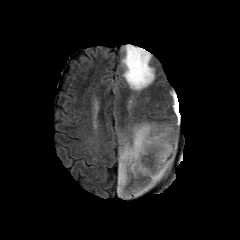
FLAIR MR image.
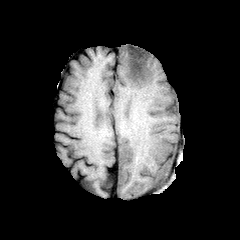
T1-weighted MRI of the same slice.
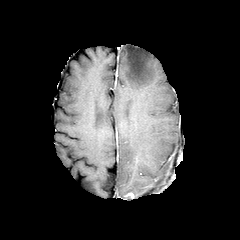
Post-contrast T1-weighted magnetic resonance of the same slice.
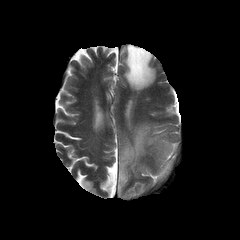
T2-weighted magnetic resonance of the same slice.
240x240
The non-enhancing tumor core is bounded by <box>127,46,145,80</box>. 3 edema regions appear at <box>118,126,153,191</box>, <box>121,44,155,90</box>, <box>144,140,175,185</box>.